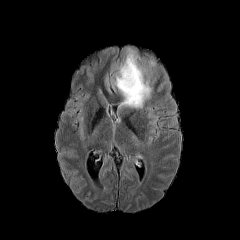
FLAIR MR image.
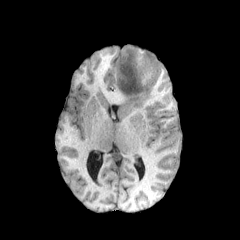
T1-weighted magnetic resonance.
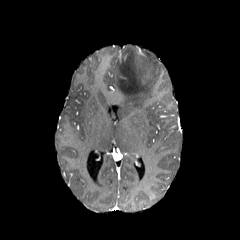
Post-contrast T1-weighted magnetic resonance.
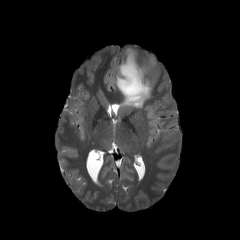
Same slice, T2-weighted MR image.
240x240 px. Head.
The edema is bounded by <box>114,54,152,109</box>.